Image width 402 mm; CT slice; 512x512 px; Abdomen

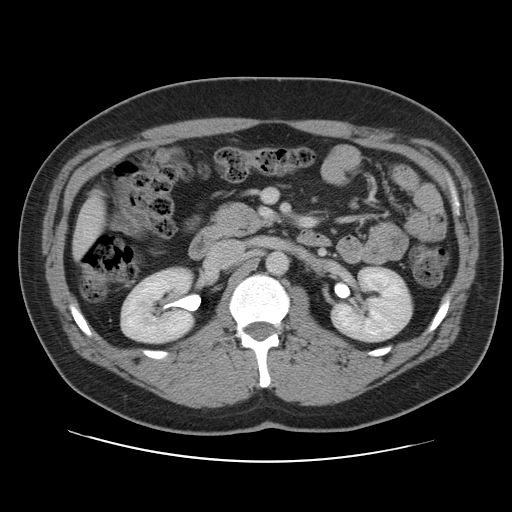

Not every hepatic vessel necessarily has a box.
Hepatic vessel — x1=74 y1=241 x2=83 y2=256, x1=83 y1=198 x2=95 y2=208, x1=84 y1=231 x2=97 y2=238, x1=91 y1=211 x2=101 y2=213, x1=81 y1=213 x2=82 y2=216.